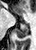

MRI.

{
  "posterior_hippocampus": [
    "left=14, top=24, right=28, bottom=38"
  ]
}